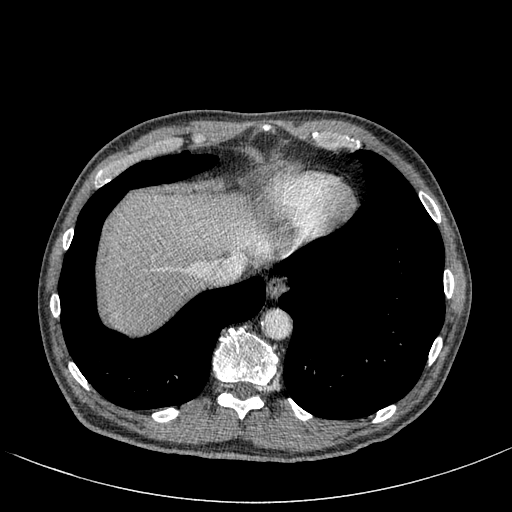
Computed tomography; 512x512
<segmentation>
  <hepatic_lesion>(108, 314, 116, 326)</hepatic_lesion>
  <liver>(99, 193, 272, 333)</liver>
</segmentation>